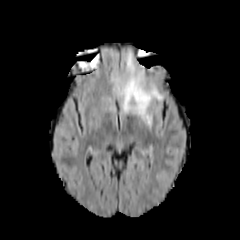
FLAIR magnetic resonance.
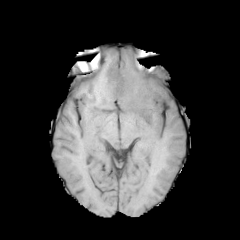
T1-weighted MRI.
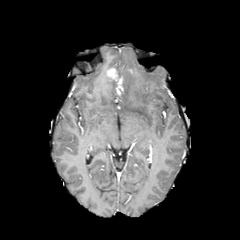
Post-contrast T1-weighted MRI.
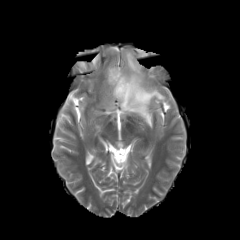
Same slice, T2-weighted MRI.
edema:
  - 119, 49, 163, 126
enhancing_tumor:
  - 106, 67, 123, 96